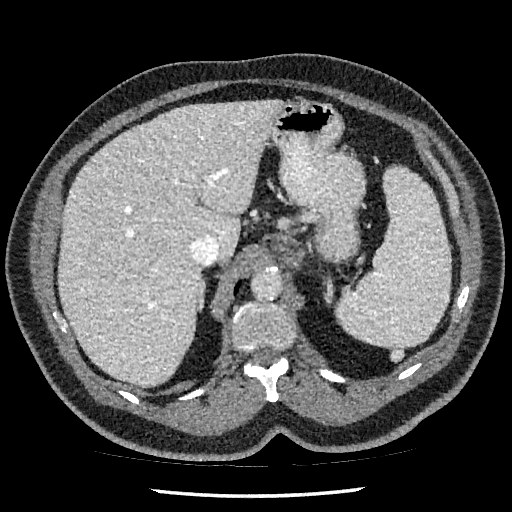

Computed tomography; Abdomen; 512x512
Segmented structures:
- liver: [58,100,281,386]